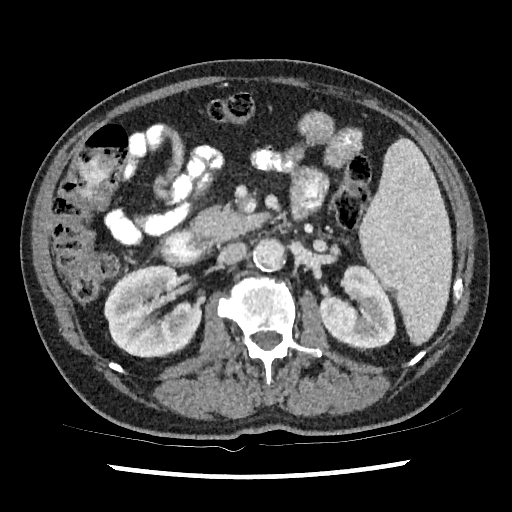

CT slice. 512x512 px.

{"kidney": ["(left=105, top=266, right=204, bottom=356)", "(left=319, top=266, right=394, bottom=347)"]}